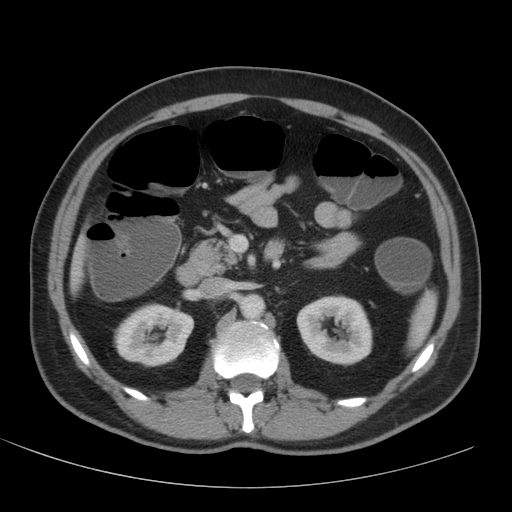
CT slice
• kidney: l=115, t=304, r=193, b=365; l=297, t=296, r=371, b=364
• liver: l=71, t=247, r=82, b=284